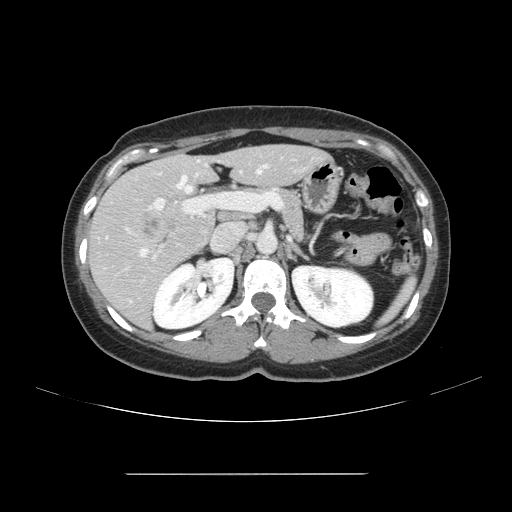

CT; 512x512
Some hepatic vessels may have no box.
{
  "liver_tumor": [
    "bbox=[139, 216, 156, 236]"
  ],
  "hepatic_vessel": [
    "bbox=[140, 249, 147, 255]",
    "bbox=[257, 164, 267, 173]",
    "bbox=[149, 198, 163, 209]",
    "bbox=[177, 176, 191, 192]"
  ]
}